240x240 px
FLAIR MR image.
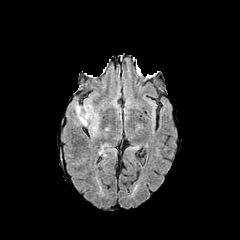
T1-weighted MR.
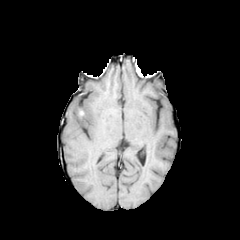
Post-contrast T1-weighted MRI.
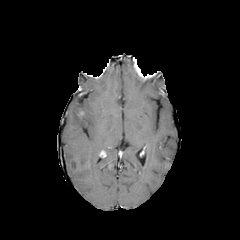
T2-weighted MRI.
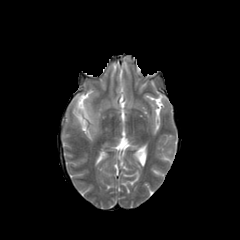
<segmentation>
  <edema>{"x1": 75, "y1": 104, "x2": 90, "y2": 125}</edema>
</segmentation>